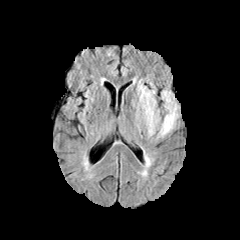
FLAIR magnetic resonance.
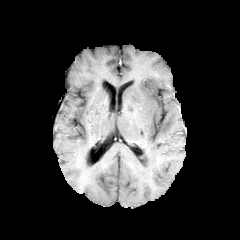
T1-weighted MRI of the same slice.
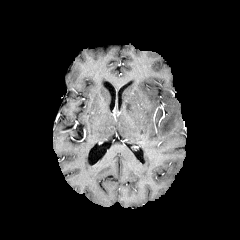
Same slice, post-contrast T1-weighted magnetic resonance.
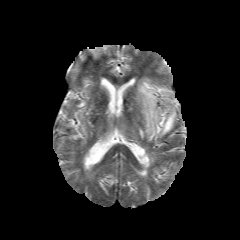
T2-weighted MRI.
Brain
edema:
  - <box>137,79,178,137</box>